CT | Field of view 386 mm wide, 1.50 mm slice spacing | Abdomen 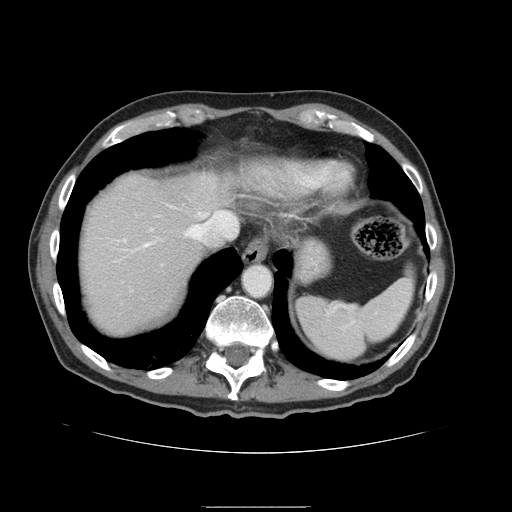
spleen: (left=296, top=275, right=412, bottom=361)